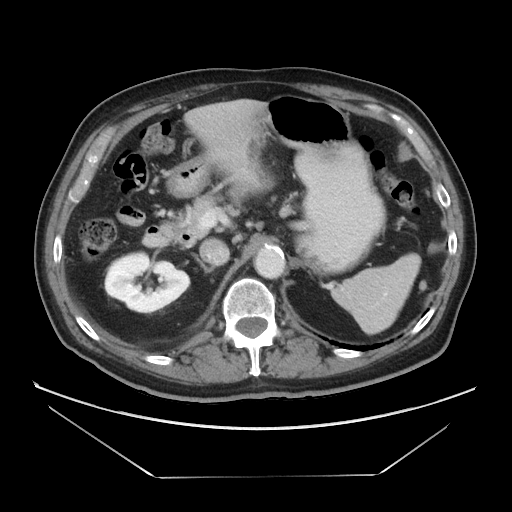

512x512 px. CT slice. Abdomen.
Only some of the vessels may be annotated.
liver tumor: box(246, 133, 267, 179)